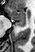 35x52 px, MRI slice, Medial temporal lobe
The anterior hippocampus is located at l=8, t=7, r=26, b=19. The posterior hippocampus is located at l=16, t=20, r=25, b=26.